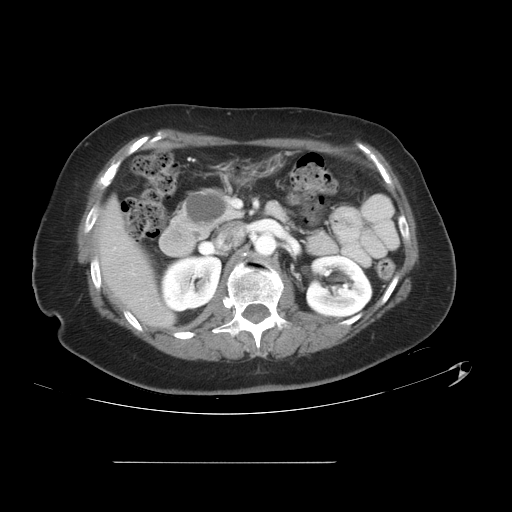
CT scan slice
The pancreatic tumor appears at rect(187, 193, 226, 224). 2 pancreas regions appear at rect(268, 203, 299, 232); rect(173, 188, 241, 238).